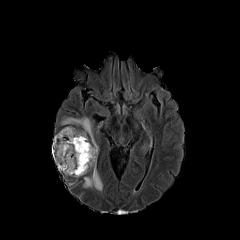
FLAIR MR.
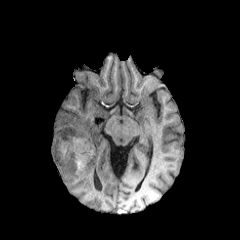
T1-weighted MRI of the same slice.
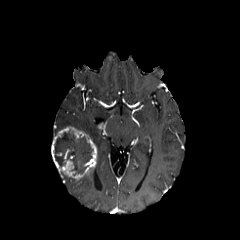
Post-contrast T1-weighted magnetic resonance.
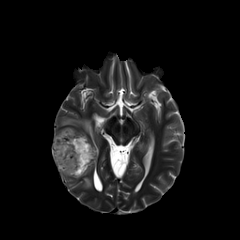
T2-weighted MR.
Image size 240x240
{
  "edema": [
    {"x1": 84, "y1": 169, "x2": 102, "y2": 191},
    {"x1": 61, "y1": 117, "x2": 93, "y2": 138}
  ],
  "enhancing_tumor": [
    {"x1": 57, "y1": 127, "x2": 97, "y2": 179},
    {"x1": 52, "y1": 136, "x2": 56, "y2": 160}
  ],
  "non-enhancing_tumor_core": [
    {"x1": 53, "y1": 129, "x2": 93, "y2": 175}
  ]
}